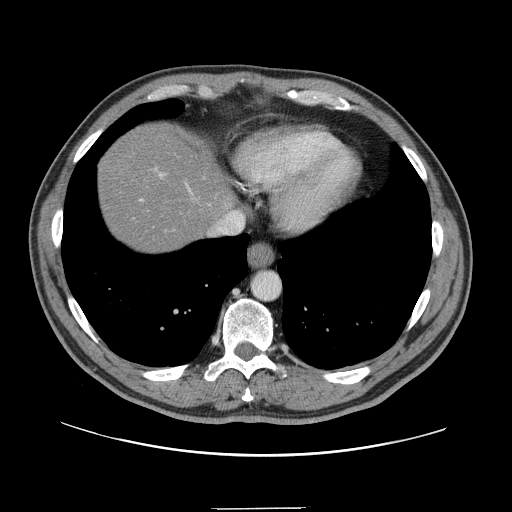

Liver, CT image, 512x512
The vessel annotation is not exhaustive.
The hepatic vessel appears at x1=159, y1=174, x2=164, y2=177.